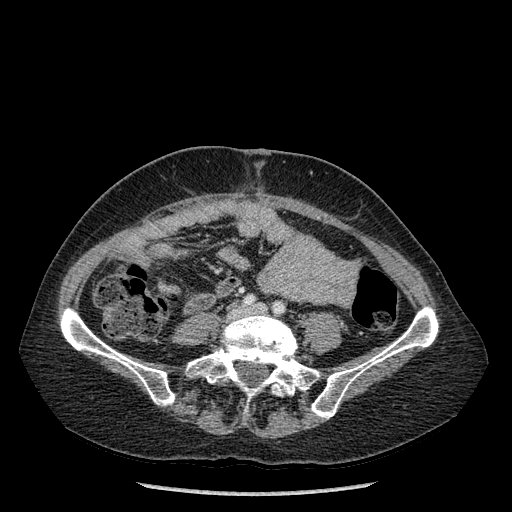
Computed tomography. 512x512. <segmentation>
  <bone>rect(311, 306, 438, 418); rect(60, 308, 174, 405); rect(186, 312, 319, 401)</bone>
</segmentation>